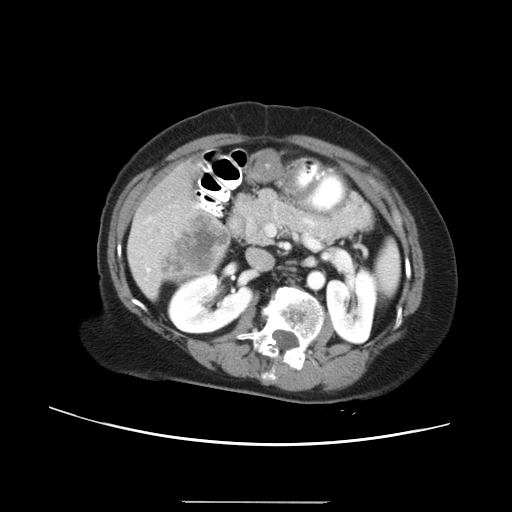

CT slice
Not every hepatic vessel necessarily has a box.
* liver tumor: [x1=162, y1=212, x2=226, y2=270]